CT, Slice 28 of 57

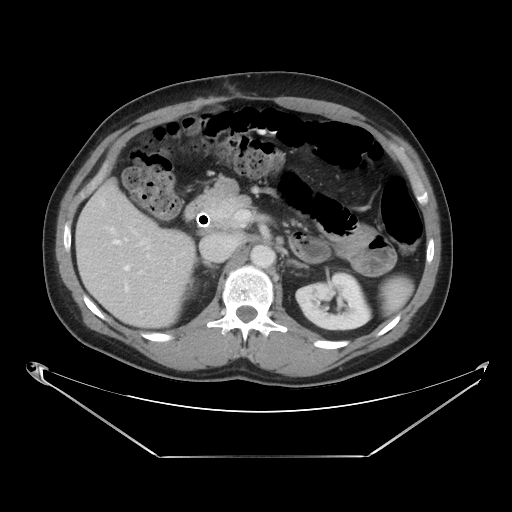 The pancreatic tumor is at left=205, top=195, right=236, bottom=220. 2 pancreas regions are bounded by left=199, top=194, right=248, bottom=214; left=203, top=215, right=235, bottom=232.